Computed tomography
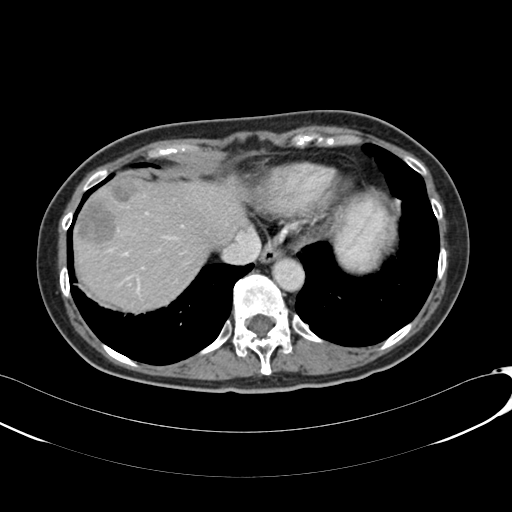 2 focal liver lesion regions are located at l=107, t=179, r=140, b=201; l=78, t=201, r=114, b=243. The liver is bounded by l=74, t=179, r=245, b=309.